512x512, Slice 377/696, Liver, CT, Field of view 339x339 mm
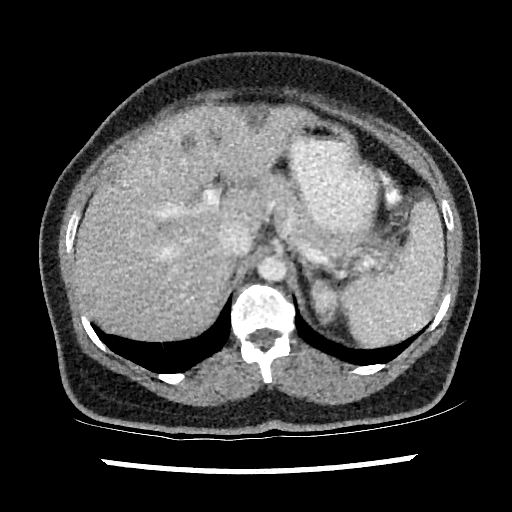 liver:
  - <bbox>73, 105, 306, 338</bbox>
focal_liver_lesion:
  - <bbox>108, 170, 117, 184</bbox>
  - <bbox>82, 294, 96, 310</bbox>
  - <bbox>181, 130, 196, 149</bbox>
  - <bbox>243, 107, 268, 128</bbox>
  - <bbox>240, 177, 257, 189</bbox>
kidney:
  - <bbox>319, 292, 331, 305</bbox>